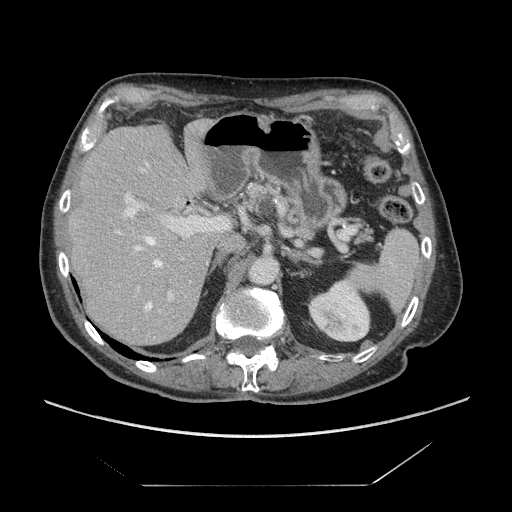 CT scan slice

<segmentation>
  <pancreas>left=227, top=180, right=280, bottom=214; left=354, top=219, right=372, bottom=241</pancreas>
</segmentation>